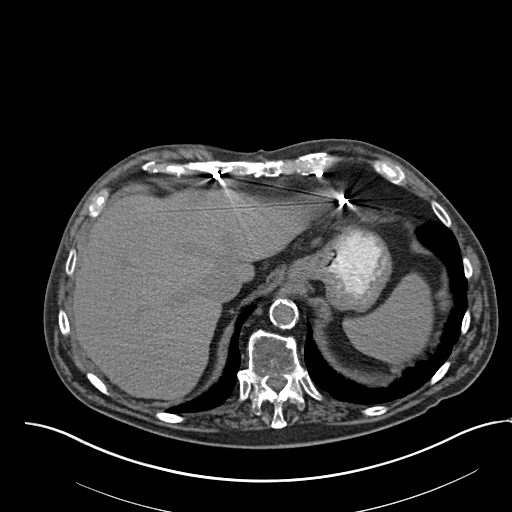 CT scan slice

Spleen = bbox=[345, 274, 432, 361].